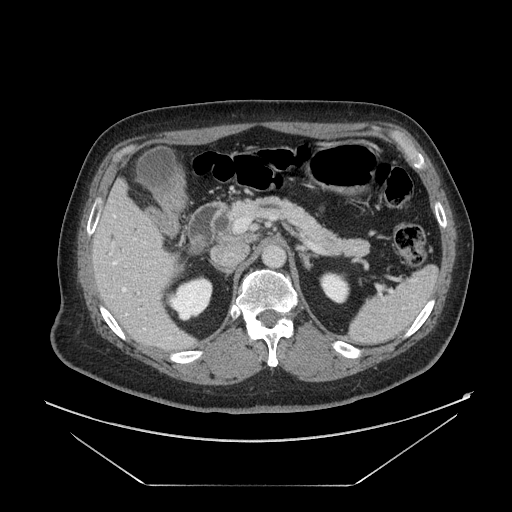 Computed tomography, Image size 512x512
Pancreas: bounding box left=229, top=197, right=369, bottom=256.